240x240 px. Field of view 240 mm wide, 1.00 mm slice spacing. Head.
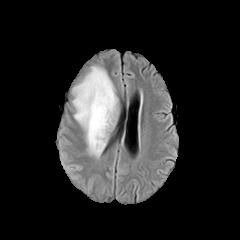
FLAIR magnetic resonance.
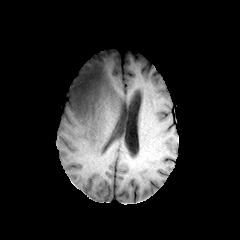
T1-weighted magnetic resonance.
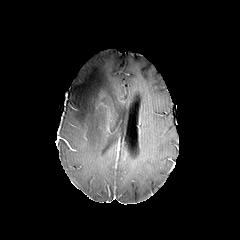
Same slice, post-contrast T1-weighted magnetic resonance.
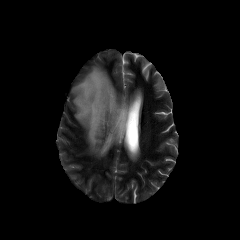
T2-weighted MR of the same slice.
edema: (x1=72, y1=65, x2=119, y2=157) | non-enhancing tumor core: (x1=86, y1=78, x2=105, y2=97)